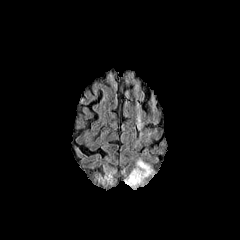
FLAIR magnetic resonance.
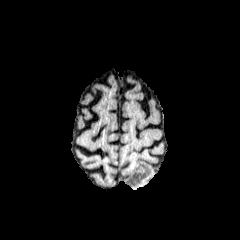
T1-weighted MR image.
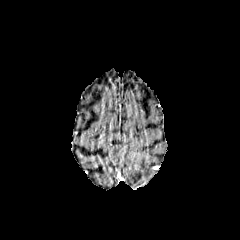
Same slice, post-contrast T1-weighted MR image.
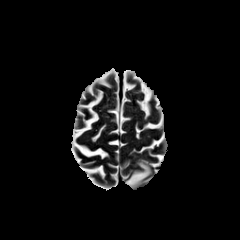
T2-weighted magnetic resonance.
Edema — region(123, 158, 153, 189).